Image size 240x240; Head; Image width 240 mm; Slice index 53
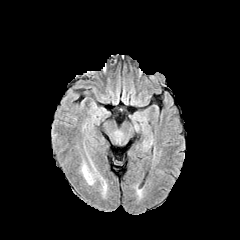
FLAIR MRI.
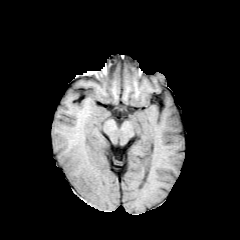
T1-weighted MR.
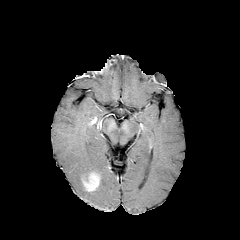
Post-contrast T1-weighted magnetic resonance.
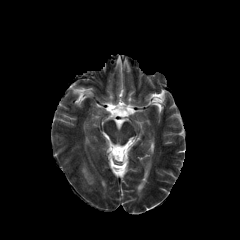
T2-weighted MR.
Edema: bounding box [81, 163, 89, 181].
Enhancing tumor: bounding box [84, 175, 95, 190].